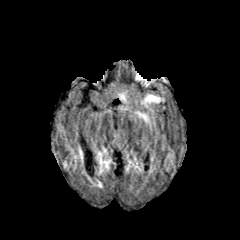
FLAIR MRI.
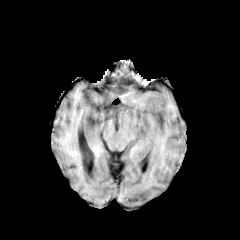
Same slice, T1-weighted MR image.
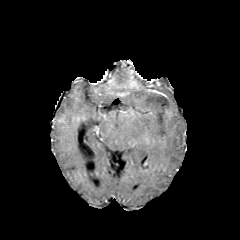
Post-contrast T1-weighted MRI of the same slice.
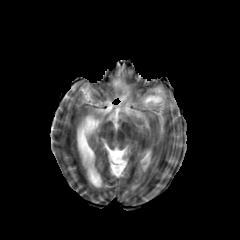
Same slice, T2-weighted magnetic resonance.
Head
edema:
  - 142:94:160:105